FLAIR MR image.
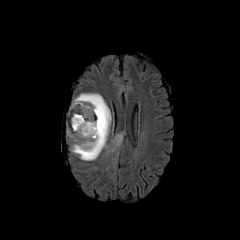
T1-weighted MRI.
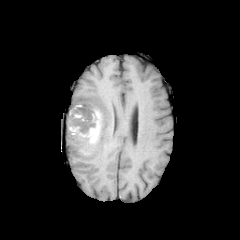
Post-contrast T1-weighted MR image.
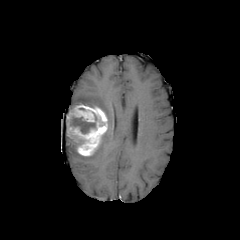
T2-weighted MRI.
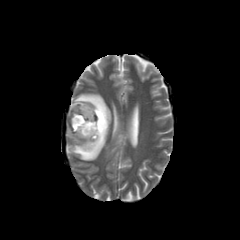
Head
The edema appears at 70, 93, 112, 160. The non-enhancing tumor core is located at 70, 116, 95, 133. The enhancing tumor is at 66, 104, 108, 156.